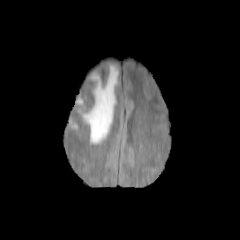
FLAIR MR image.
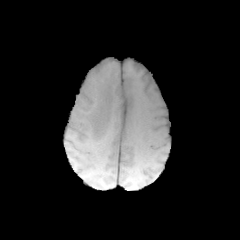
T1-weighted MRI of the same slice.
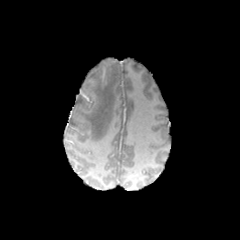
Post-contrast T1-weighted MR image of the same slice.
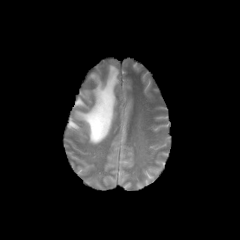
T2-weighted MR image.
240x240
The edema lies within region(75, 64, 118, 144). The non-enhancing tumor core is at region(80, 89, 90, 104).